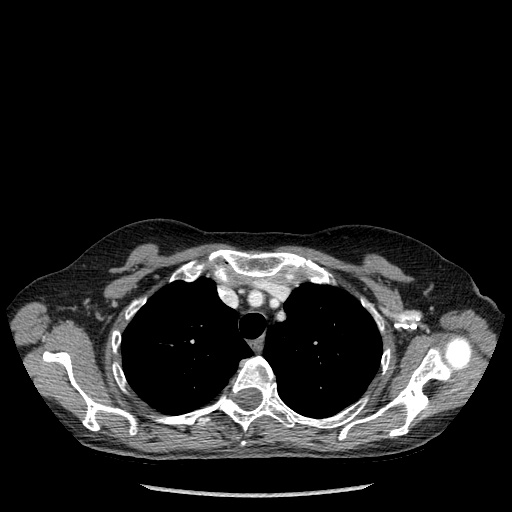 Thorax, CT image
2 lung regions are bounded by (left=121, top=277, right=265, bottom=414), (left=263, top=283, right=382, bottom=418). 9 bone regions are located at (left=381, top=348, right=390, bottom=373), (left=112, top=362, right=125, bottom=390), (left=170, top=261, right=204, bottom=281), (left=155, top=336, right=473, bottom=440), (left=42, top=351, right=137, bottom=435), (left=362, top=301, right=383, bottom=331), (left=111, top=330, right=120, bottom=352), (left=125, top=298, right=145, bottom=319), (left=208, top=249, right=330, bottom=288).